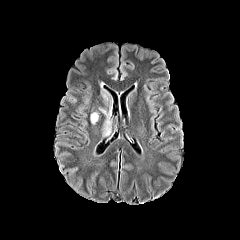
FLAIR MR.
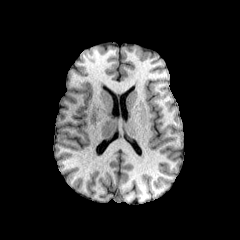
Same slice, T1-weighted MR image.
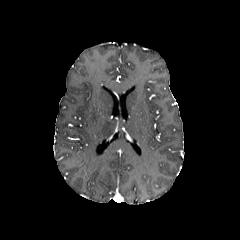
Post-contrast T1-weighted MRI.
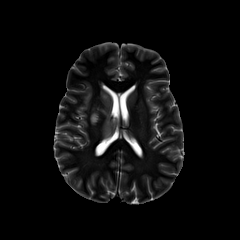
T2-weighted MR of the same slice.
Head
{
  "edema": [
    "(90, 110, 99, 124)",
    "(98, 84, 112, 138)"
  ]
}